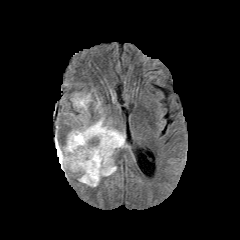
FLAIR MR image.
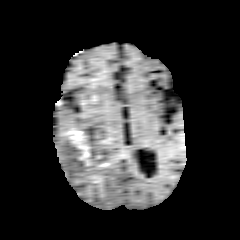
T1-weighted magnetic resonance.
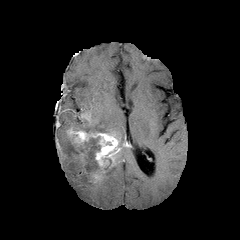
Same slice, post-contrast T1-weighted MR.
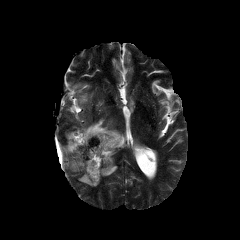
Same slice, T2-weighted MR.
Head.
- enhancing tumor: box=[56, 138, 62, 156]; box=[70, 130, 121, 165]
- edema: box=[80, 117, 124, 137]; box=[74, 95, 90, 109]; box=[60, 130, 116, 187]